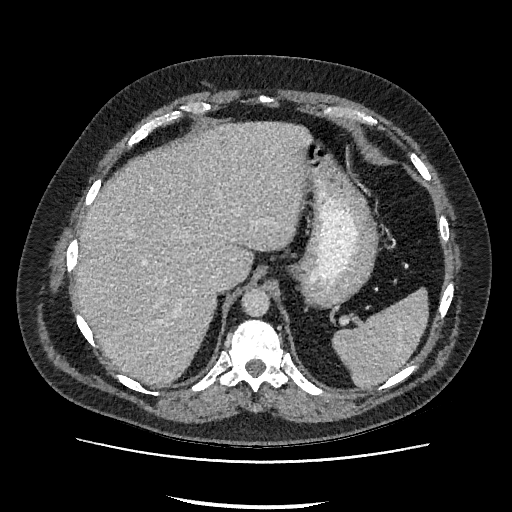

CT slice
Liver at 76,122,310,384.